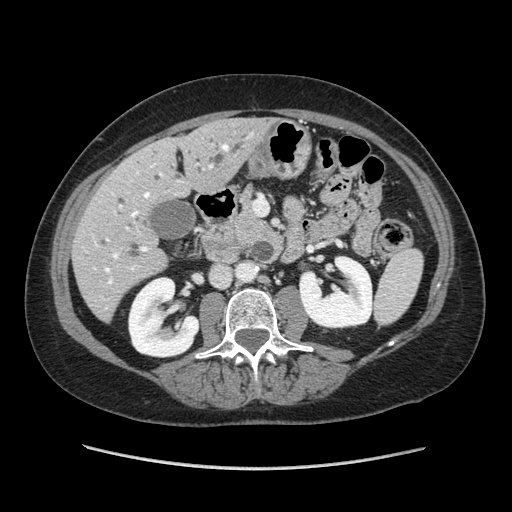 Computed tomography
Findings:
• pancreas: x1=232 y1=183 x2=270 y2=248